Image size 512x512; Chest; Computed tomography

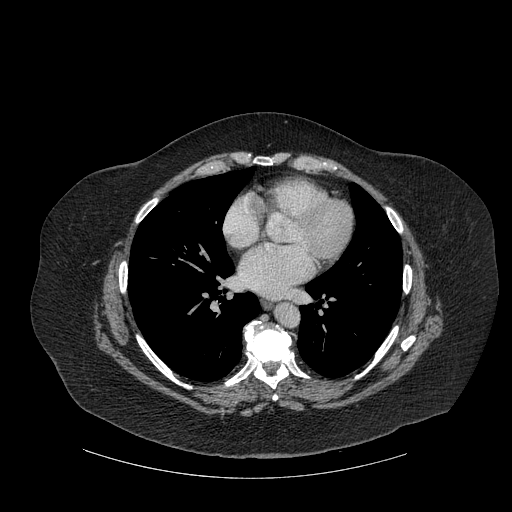 Lung — (x1=128, y1=167, x2=259, y2=381), (x1=297, y1=188, x2=402, y2=377).
Bone — (x1=386, y1=207, x2=402, y2=232), (x1=119, y1=261, x2=127, y2=292), (x1=137, y1=335, x2=191, y2=388), (x1=403, y1=265, x2=411, y2=293), (x1=355, y1=326, x2=398, y2=378), (x1=401, y1=336, x2=415, y2=350), (x1=225, y1=321, x2=309, y2=388), (x1=254, y1=157, x2=272, y2=164), (x1=136, y1=198, x2=157, y2=222).